Image size 512x512 | Liver | CT slice | Image width 330 mm 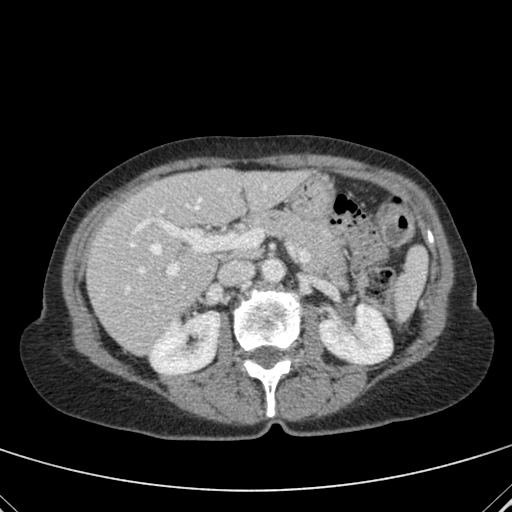

2 kidney regions are located at <bbox>320, 306, 391, 363</bbox>, <bbox>150, 314, 219, 374</bbox>. The liver is bounded by <bbox>87, 169, 302, 354</bbox>.